CT slice; Brain; Slice 498 of 552
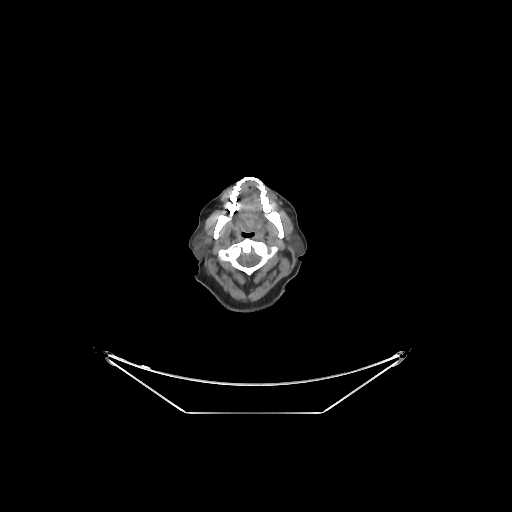

Segmented structures:
- brain: <bbox>238, 251, 259, 267</bbox>